Slice index 525; CT slice

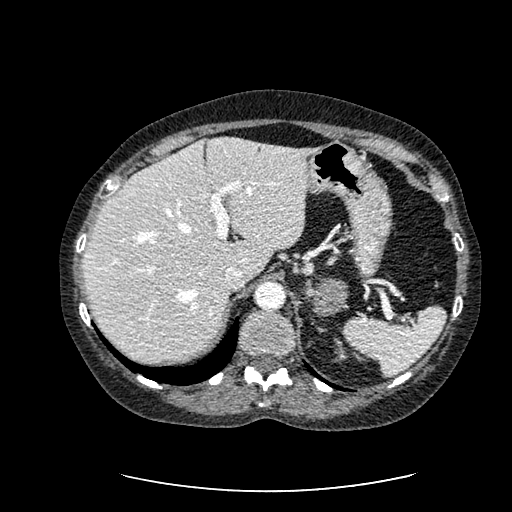
liver: 83 138 323 361